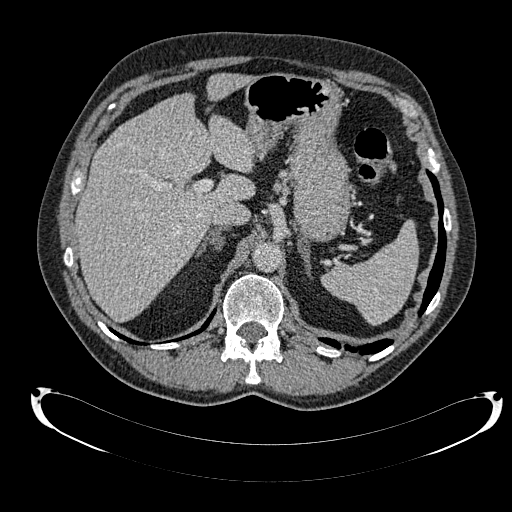 CT slice; Abdomen
liver: (208, 74, 248, 101), (77, 95, 254, 320)